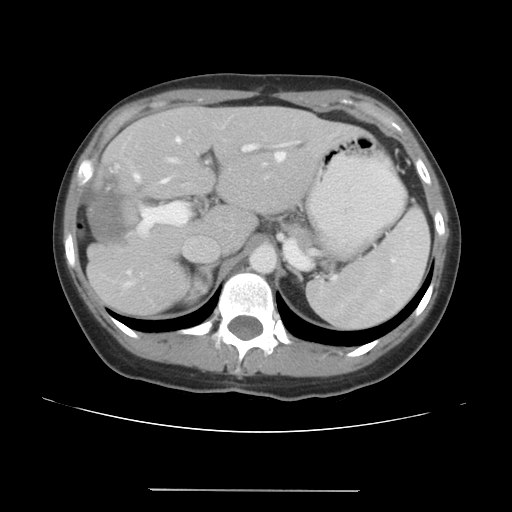

CT image
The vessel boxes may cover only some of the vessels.
The liver tumor is at [87,166,131,241]. 6 hepatic vessel regions are located at [137,202,190,238], [275,151,286,162], [165,157,179,162], [140,273,142,276], [242,143,257,151], [121,269,135,288].